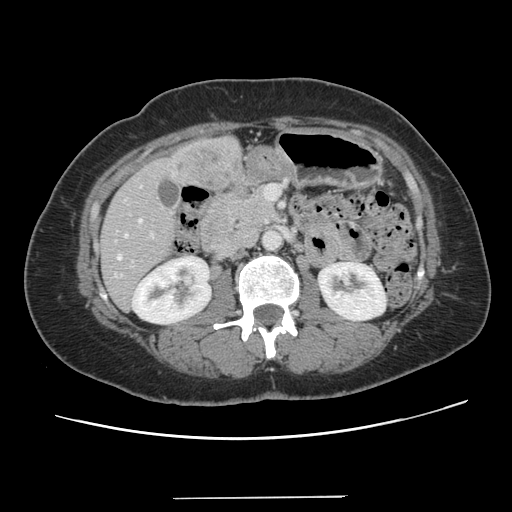 Image size 512x512. Computed tomography.

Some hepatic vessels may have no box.
Liver tumor at region(179, 146, 234, 185).
Hepatic vessel at region(117, 255, 121, 259); region(115, 274, 122, 276); region(124, 234, 127, 237); region(151, 233, 153, 237); region(138, 218, 142, 223).